Slice index 131, Computed tomography, Field of view 350x350 mm 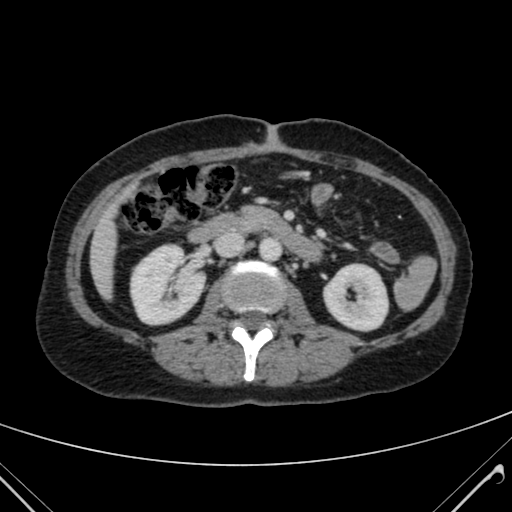
Liver at [91,216,118,289].
Kidney at [131,246,203,323], [325,265,387,329].